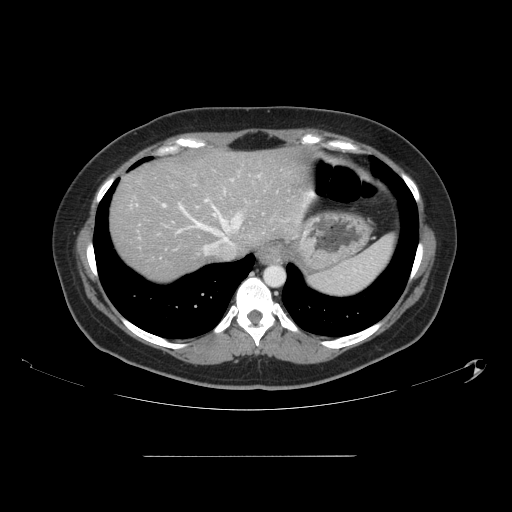
CT; Abdomen

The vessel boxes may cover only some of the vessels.
Hepatic vessel — (left=212, top=205, right=241, bottom=231), (left=307, top=193, right=310, bottom=195), (left=181, top=207, right=226, bottom=238), (left=204, top=245, right=207, bottom=253), (left=205, top=199, right=208, bottom=201), (left=163, top=205, right=165, bottom=206).